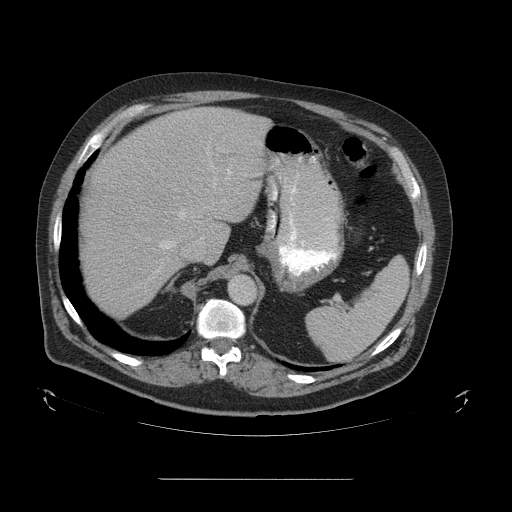
CT image | 512x512 px

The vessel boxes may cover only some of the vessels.
{
  "hepatic_vessel": [
    "[145,239,149,241]",
    "[177,209,186,219]",
    "[152,268,160,272]",
    "[226,177,228,183]",
    "[212,176,216,187]",
    "[158,240,176,249]",
    "[190,215,193,217]",
    "[162,258,169,264]",
    "[219,149,224,151]",
    "[177,237,203,263]",
    "[227,169,231,174]",
    "[203,140,213,171]",
    "[198,221,201,222]",
    "[209,218,211,219]"
  ]
}